Field of view 411 mm wide, 1.50 mm slice spacing, CT image, Abdomen, Slice index 58 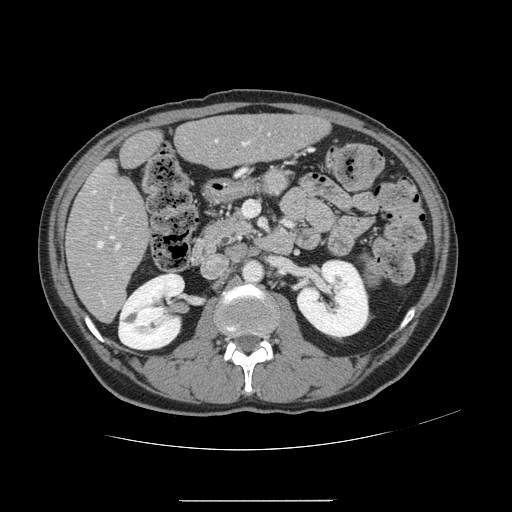

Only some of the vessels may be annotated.
Segmented structures:
• hepatic vessel: (116, 244, 119, 248), (111, 236, 113, 237), (97, 242, 102, 247), (110, 203, 112, 209), (103, 301, 105, 306), (92, 191, 95, 193), (118, 216, 123, 221), (91, 179, 92, 181), (215, 140, 217, 141), (105, 227, 106, 228), (242, 141, 249, 144)